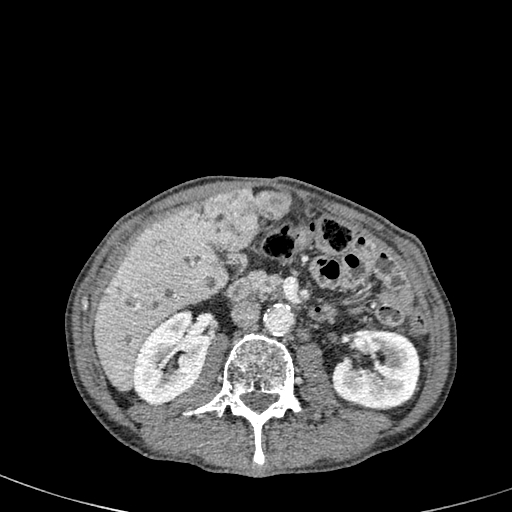

CT image

Kidney: bounding box x1=333, y1=331, x2=418, y2=408; x1=132, y1=312, x2=212, y2=405.
Liver: bounding box x1=93, y1=205, x2=227, y2=390.
Focal liver lesion: bounding box x1=111, y1=287, x2=121, y2=298; x1=192, y1=189, x2=289, y2=250.